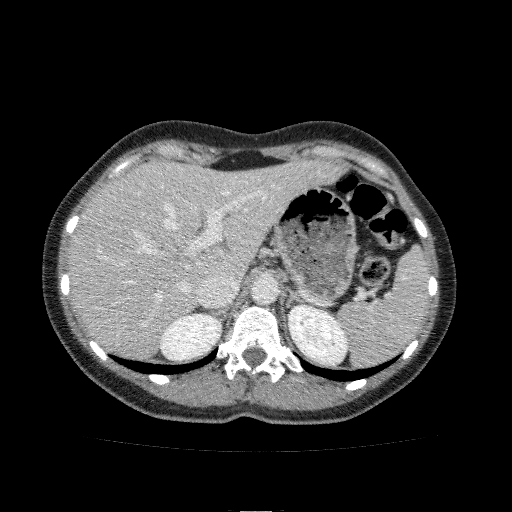

CT image | 512x512

2 kidney regions are located at {"x1": 288, "y1": 305, "x2": 347, "y2": 364}, {"x1": 160, "y1": 314, "x2": 220, "y2": 360}. The liver is at {"x1": 68, "y1": 158, "x2": 340, "y2": 357}.